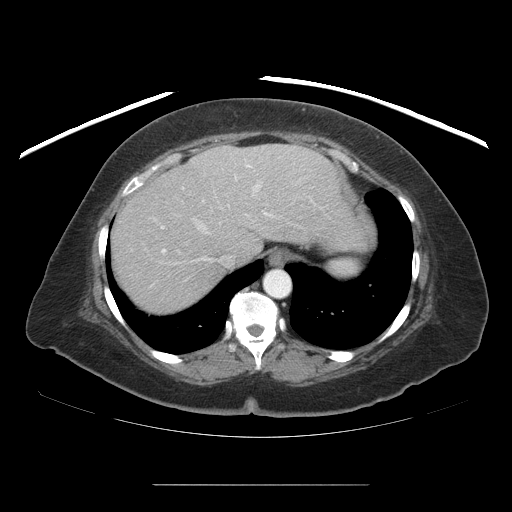
Computed tomography, Liver
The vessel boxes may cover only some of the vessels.
Segmented structures:
• hepatic vessel: 219,256,231,261; 197,256,213,262; 162,249,165,253; 252,180,262,195; 246,165,248,166; 161,226,164,228; 193,218,207,232; 234,174,237,180